Abdomen | CT image | Slice index 119
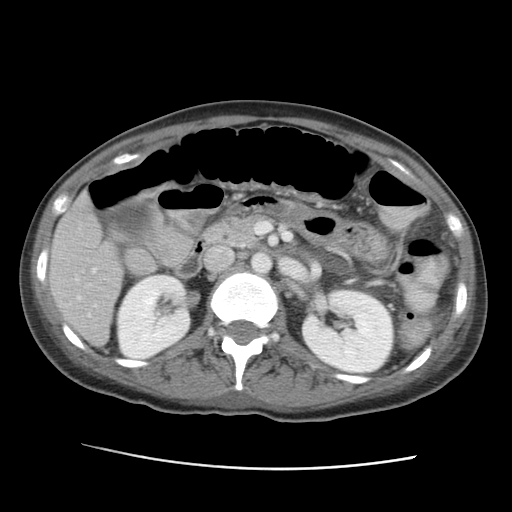 2 kidney regions are located at 302 290 392 372, 118 275 189 358. The liver appears at 49 190 122 343.